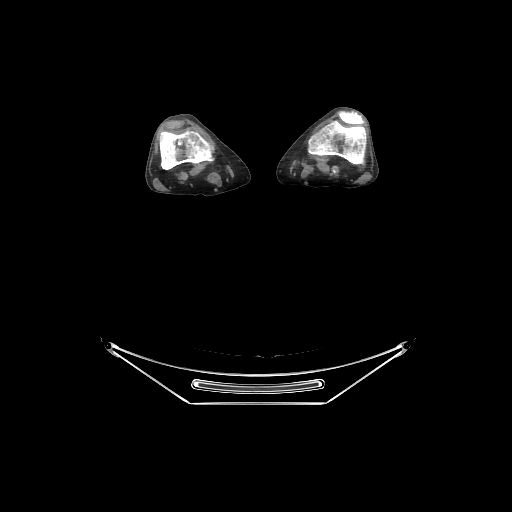 CT
bone: (160, 130, 213, 169), (309, 111, 365, 164)